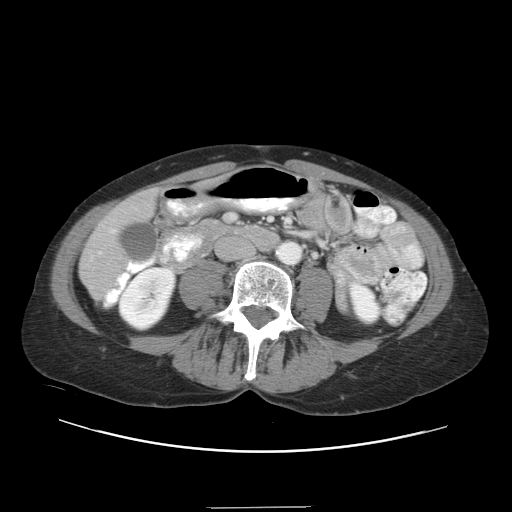 Abdomen; CT scan slice
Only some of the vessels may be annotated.
hepatic vessel: 109, 229, 114, 233; 98, 251, 101, 253